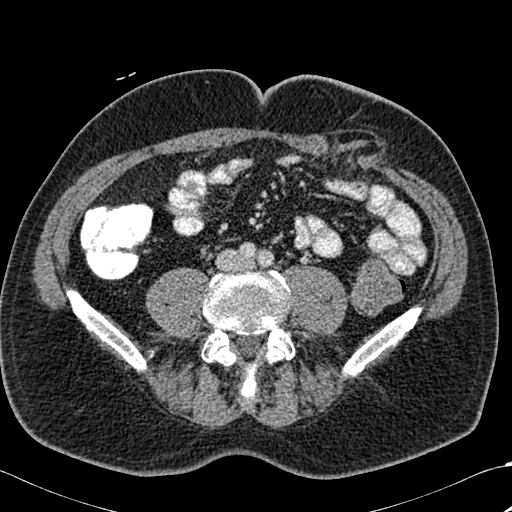 CT
• bone: box(343, 307, 420, 375); box(201, 271, 294, 399); box(67, 290, 146, 370)